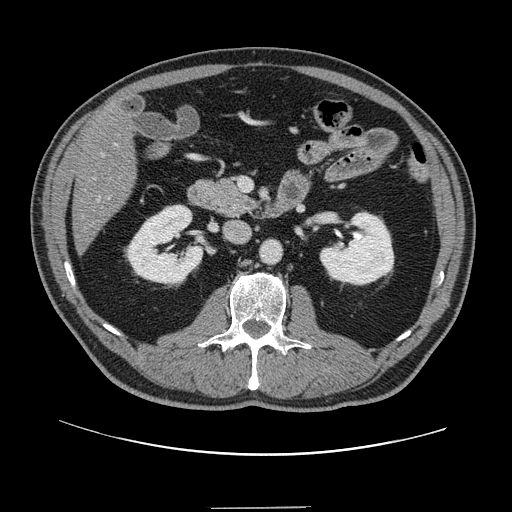
CT scan slice
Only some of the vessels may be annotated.
{"hepatic_vessel": ["98 199 99 201"]}